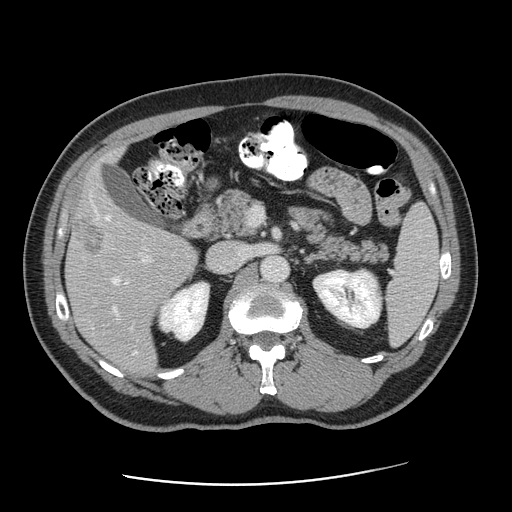

512x512 | Computed tomography | Abdomen

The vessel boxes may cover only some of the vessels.
7 hepatic vessel regions are bounded by l=94, t=206, r=96, b=211; l=118, t=315, r=119, b=319; l=113, t=277, r=119, b=283; l=103, t=215, r=111, b=219; l=114, t=307, r=117, b=312; l=142, t=256, r=149, b=261; l=127, t=281, r=128, b=282. The liver tumor is at l=72, t=212, r=108, b=258.